Field of view 240 mm wide, 1.00 mm slice spacing | Slice 53/155
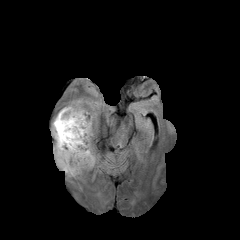
FLAIR MRI.
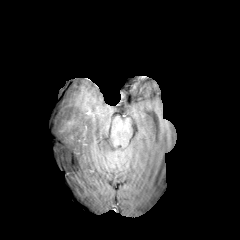
T1-weighted MR.
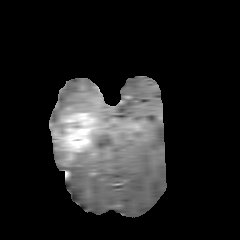
Post-contrast T1-weighted MR.
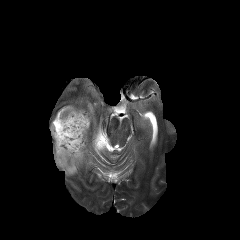
T2-weighted MR image.
The enhancing tumor is bounded by box(53, 108, 93, 163). 2 non-enhancing tumor core regions appear at box(56, 150, 64, 164); box(53, 113, 62, 127). 2 edema regions are located at box(53, 143, 94, 177); box(51, 104, 85, 135).